CT. Field of view 386x386 mm.

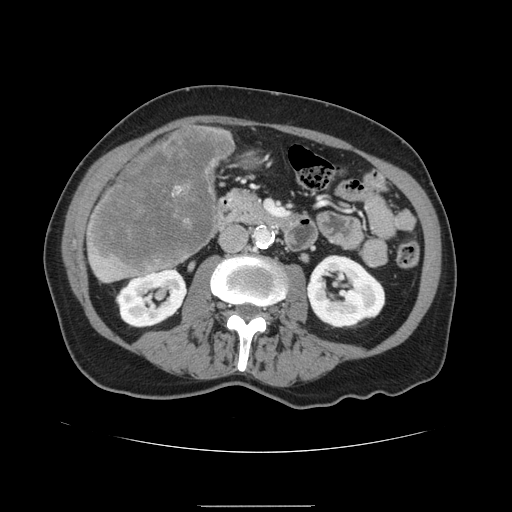 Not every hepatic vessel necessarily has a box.
Liver tumor — 90:130:230:270.